FLAIR MR image.
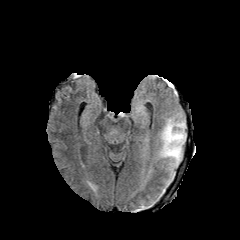
T1-weighted magnetic resonance.
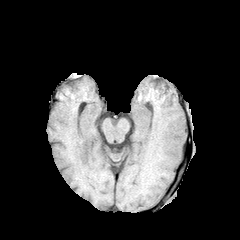
Post-contrast T1-weighted MR image.
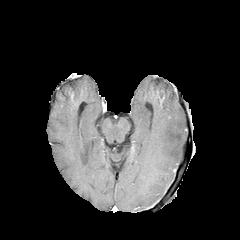
T2-weighted MR.
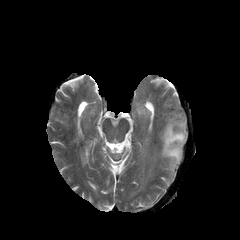
Brain; Image size 240x240
Edema = region(161, 123, 184, 173).